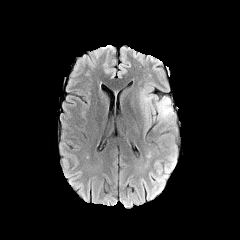
FLAIR MR image.
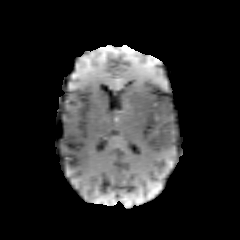
T1-weighted MRI.
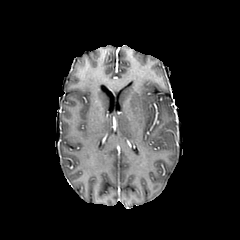
Post-contrast T1-weighted MR.
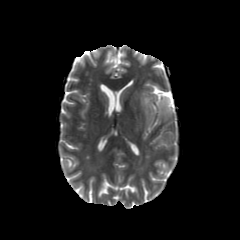
T2-weighted MR image.
Brain
The edema lies within rect(139, 85, 176, 129).